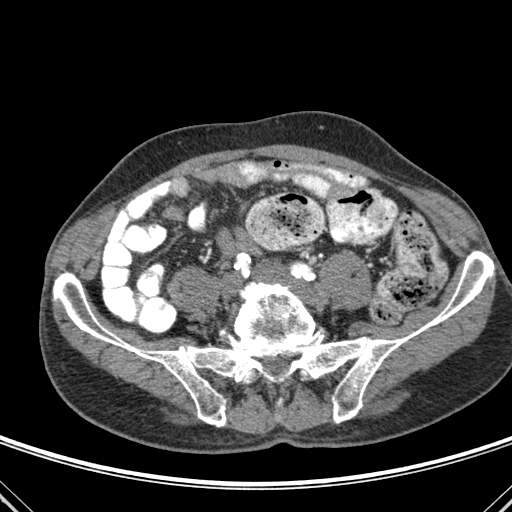
CT image
The bone lies within left=53, top=251, right=494, bottom=426.